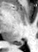 MR, Hippocampus
posterior hippocampus: x1=15, y1=42, x2=23, y2=45